Slice 149/193 | 512x512 px | CT slice

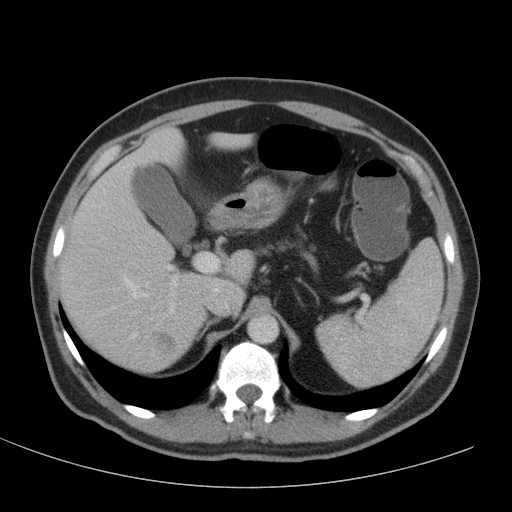 liver_lesion:
  - 151,331,177,356
liver:
  - 57,128,244,371
  - 225,252,251,282
  - 214,135,249,146